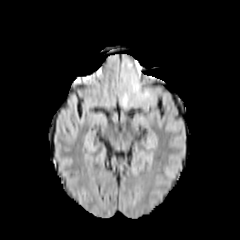
FLAIR magnetic resonance.
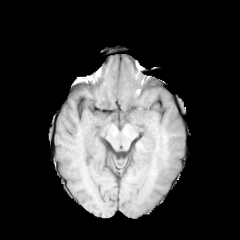
T1-weighted MRI.
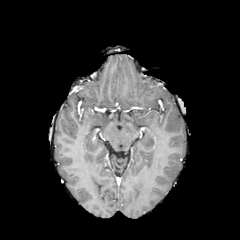
Post-contrast T1-weighted MRI.
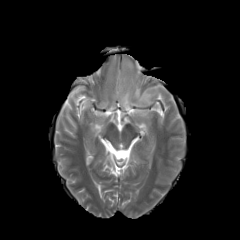
T2-weighted MR of the same slice.
Image size 240x240
<segmentation>
  <edema>{"x1": 122, "y1": 92, "x2": 152, "y2": 107}</edema>
</segmentation>